Slice 72 of 155.
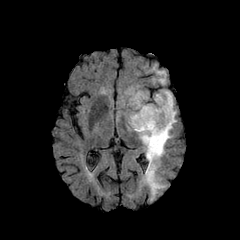
FLAIR magnetic resonance.
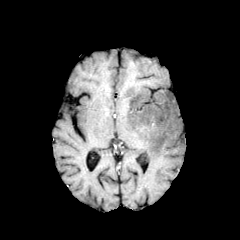
Same slice, T1-weighted MR image.
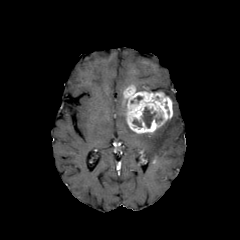
Post-contrast T1-weighted MRI.
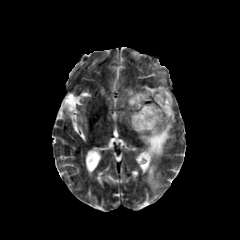
T2-weighted magnetic resonance.
Segmented structures:
• edema: <bbox>140, 109, 176, 187</bbox>, <bbox>157, 70, 166, 83</bbox>
• non-enhancing tumor core: <bbox>144, 108, 154, 127</bbox>
• enhancing tumor: <bbox>124, 87, 174, 133</bbox>